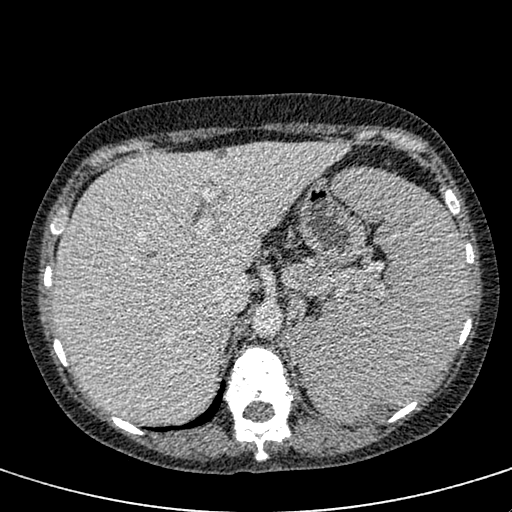
CT slice

Liver: <bbox>52, 143, 349, 422</bbox>.